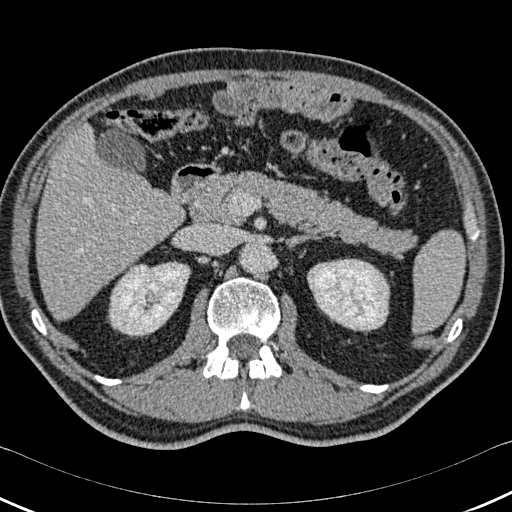
CT slice, Abdomen

• liver: 36 125 184 319
• bone: 448 319 461 341, 203 277 281 379, 361 385 387 392, 240 392 249 409, 95 376 120 385, 32 310 45 333
• kidney: 110 263 189 334, 308 259 388 329